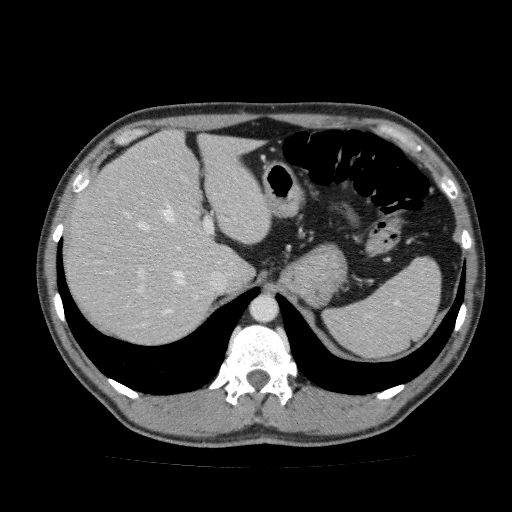

CT slice

Liver at [65, 128, 255, 347], [198, 131, 271, 243].